Brain; Slice 54 of 155; Image size 240x240
FLAIR MR image.
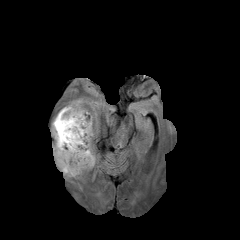
T1-weighted MRI.
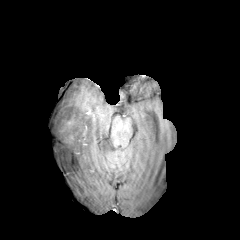
Post-contrast T1-weighted MR.
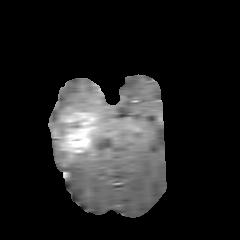
T2-weighted MR image.
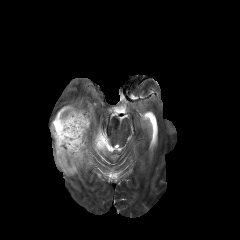
2 non-enhancing tumor core regions appear at x1=52 y1=114 x2=63 y2=127, x1=55 y1=142 x2=65 y2=164. The enhancing tumor appears at x1=52 y1=108 x2=93 y2=165. 2 edema regions are located at x1=50 y1=100 x2=87 y2=135, x1=52 y1=142 x2=95 y2=177.